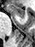

35x47 px. Hippocampus. MR image.
The anterior hippocampus is bounded by box(7, 5, 25, 18).